Liver, Slice 417/846, CT scan slice 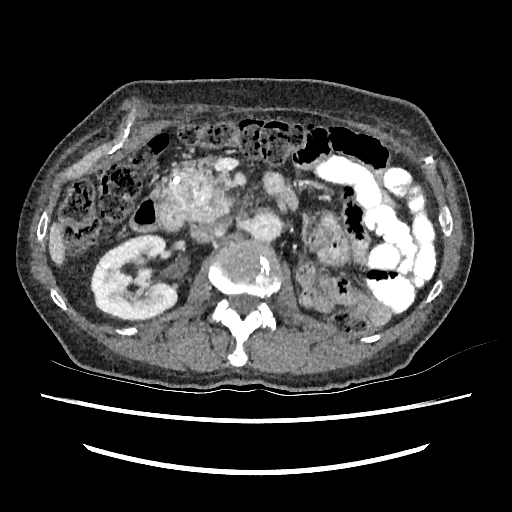 The liver lies within (49, 224, 63, 264). The kidney lies within (92, 235, 176, 319).